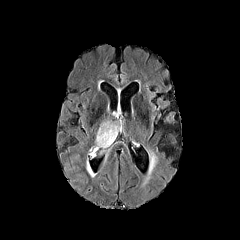
FLAIR MR.
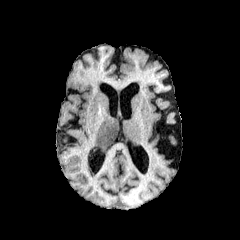
T1-weighted magnetic resonance.
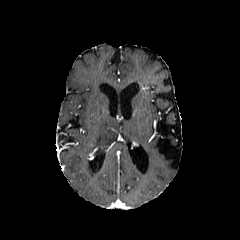
Post-contrast T1-weighted MR of the same slice.
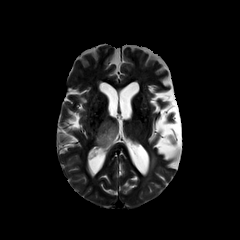
T2-weighted MRI.
2 edema regions are located at 85 159 94 177, 95 122 118 148.